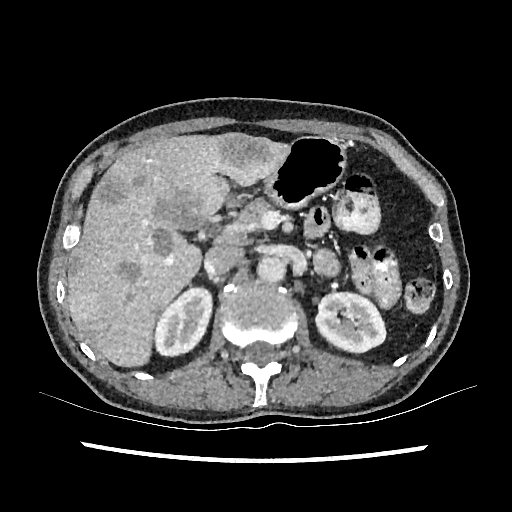
CT slice

2 kidney regions are bounded by x1=155 y1=288 x2=211 y2=357, x1=316 y1=293 x2=385 y2=352. The liver lies within x1=68 y1=133 x2=289 y2=366. 8 liver lesion regions are bounded by x1=68 y1=256 x2=83 y2=276, x1=97 y1=179 x2=124 y2=204, x1=154 y1=190 x2=205 y2=229, x1=81 y1=328 x2=92 y2=338, x1=132 y1=175 x2=145 y2=187, x1=152 y1=227 x2=174 y2=256, x1=218 y1=134 x2=272 y2=167, x1=118 y1=261 x2=141 y2=280.